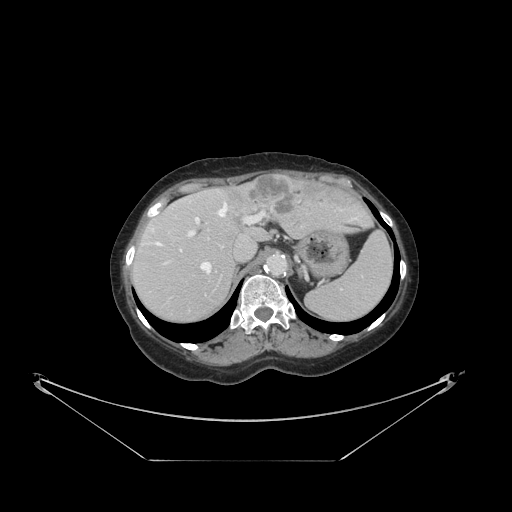

CT
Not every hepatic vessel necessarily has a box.
hepatic_vessel:
  - rect(150, 227, 153, 231)
  - rect(195, 217, 199, 223)
  - rect(153, 242, 161, 245)
  - rect(243, 217, 259, 223)
  - rect(188, 230, 194, 236)
  - rect(235, 244, 254, 259)
  - rect(217, 203, 227, 216)
  - rect(200, 262, 210, 273)
liver_tumor:
  - rect(229, 175, 300, 219)